CT scan slice | Slice index 38 | Abdomen 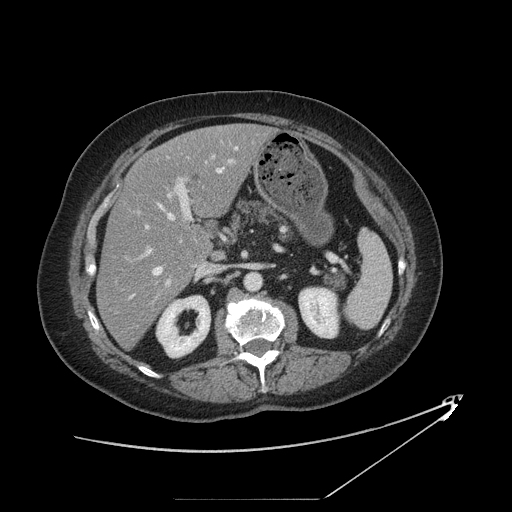
Pancreas — (left=226, top=198, right=286, bottom=238).